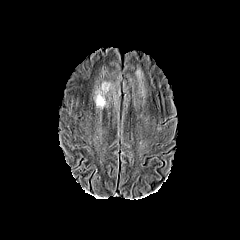
FLAIR magnetic resonance.
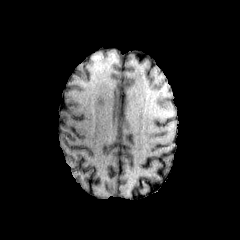
T1-weighted MRI.
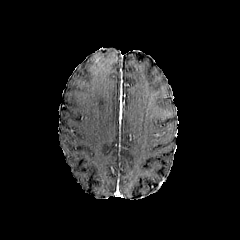
Same slice, post-contrast T1-weighted MR image.
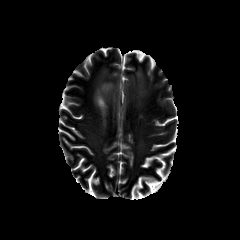
Same slice, T2-weighted magnetic resonance.
Head
The edema appears at [x1=95, y1=93, x2=105, y2=106].